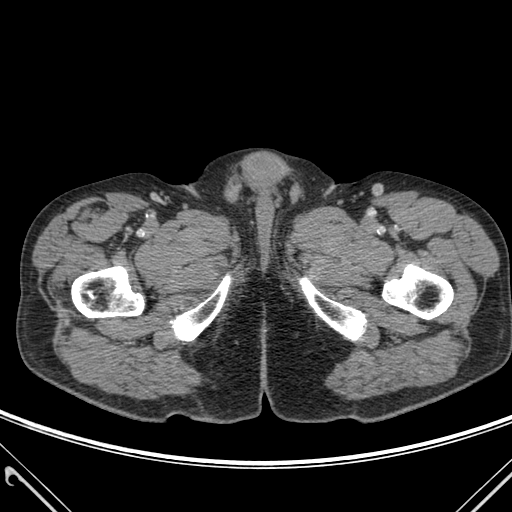
512x512 px | Computed tomography

{
  "bone": [
    "box=[382, 264, 453, 319]",
    "box=[171, 276, 230, 340]",
    "box=[71, 266, 144, 317]",
    "box=[300, 278, 366, 340]"
  ]
}